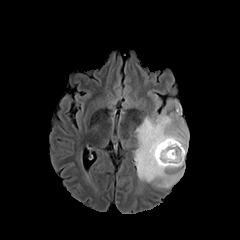
FLAIR magnetic resonance.
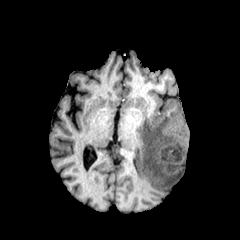
Same slice, T1-weighted MR.
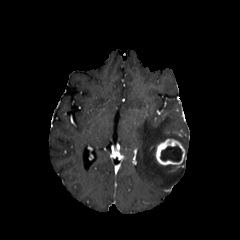
Post-contrast T1-weighted MR.
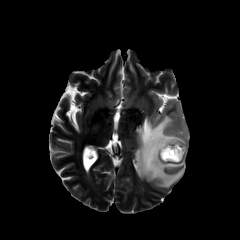
Same slice, T2-weighted MR image.
Image size 240x240.
Enhancing tumor: bounding box rect(156, 139, 184, 164).
Non-enhancing tumor core: bounding box rect(160, 144, 182, 162).
Edema: bounding box rect(136, 115, 189, 188).